Slice index 79; Image size 240x240; Brain
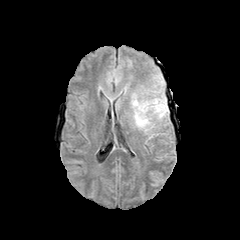
FLAIR magnetic resonance.
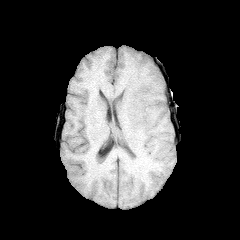
Same slice, T1-weighted MR.
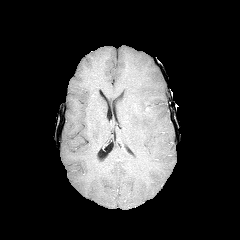
Post-contrast T1-weighted MRI.
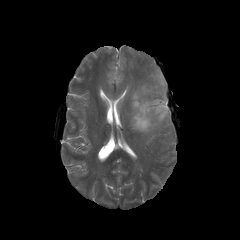
T2-weighted MRI of the same slice.
The non-enhancing tumor core is at left=134, top=101, right=148, bottom=115. The edema is at left=130, top=86, right=169, bottom=133.